Computed tomography; 512x512 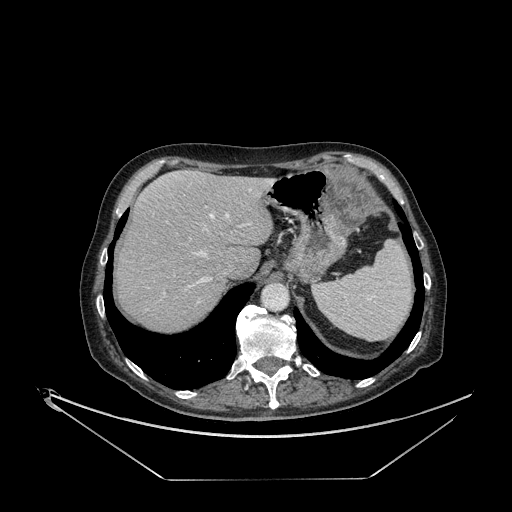

Annotated regions:
• liver: <box>117,170,273,332</box>